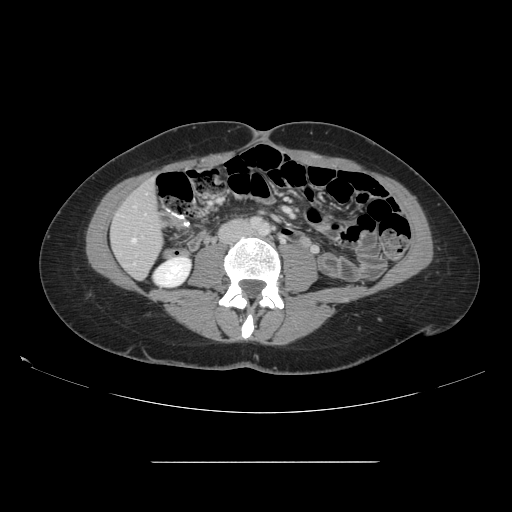 Computed tomography, 512x512 px, Liver
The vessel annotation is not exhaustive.
<segmentation>
  <hepatic_vessel>134:263:135:264, 131:238:136:242</hepatic_vessel>
</segmentation>